Slice 688 of 707; CT scan slice
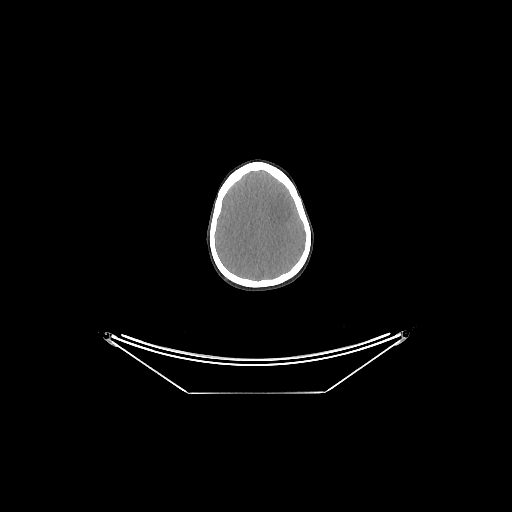 brain: box(214, 170, 306, 281)